FLAIR magnetic resonance.
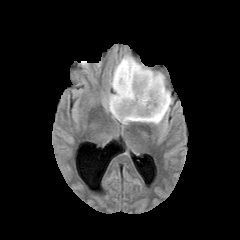
T1-weighted MR image.
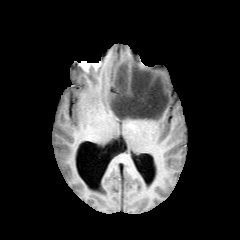
Post-contrast T1-weighted MRI.
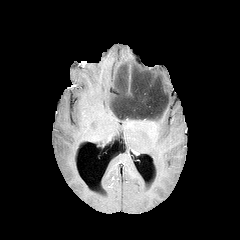
T2-weighted magnetic resonance.
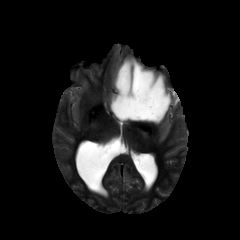
Brain
The edema appears at (x1=105, y1=54, x2=173, y2=126). The non-enhancing tumor core is located at (x1=111, y1=62, x2=169, y2=120). The enhancing tumor is at (x1=127, y1=64, x2=131, y2=95).